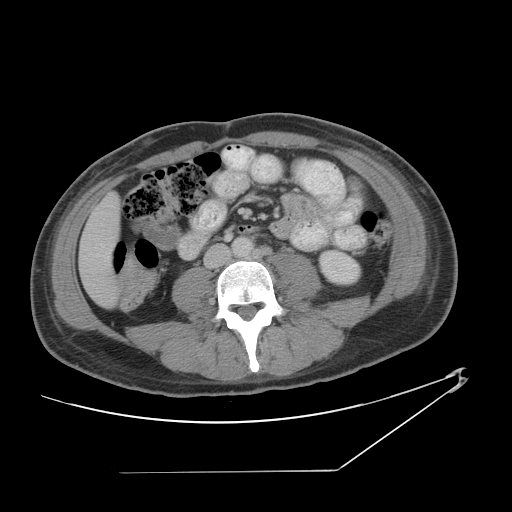
Abdomen, CT
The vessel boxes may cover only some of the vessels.
Hepatic vessel at left=92, top=244, right=109, bottom=263.